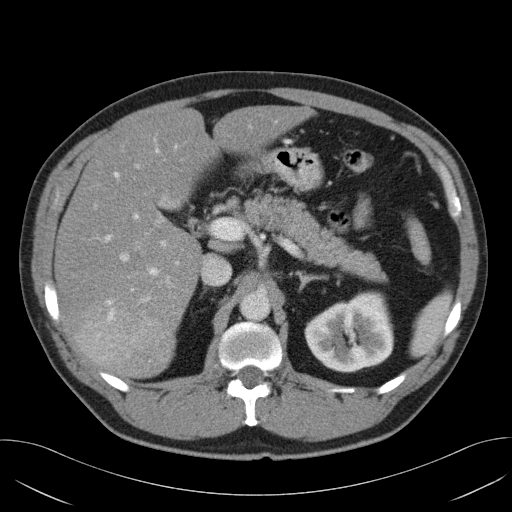 CT scan slice. The pancreas appears at l=241, t=194, r=386, b=283.